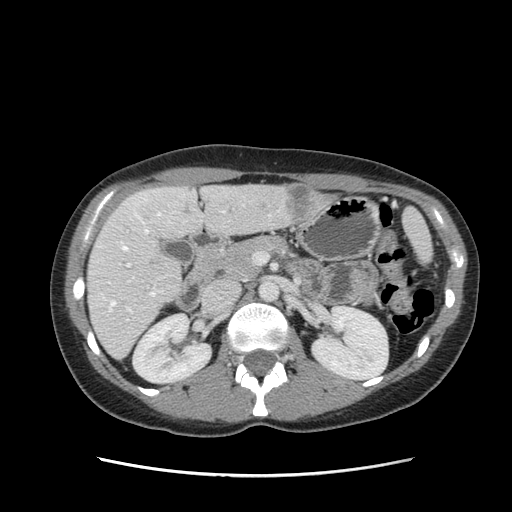
Image size 512x512, Computed tomography
pancreas: 199, 236, 289, 281